Medial temporal lobe. MR image. Slice index 12. 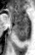 <segmentation>
  <posterior_hippocampus>15:24:28:41</posterior_hippocampus>
  <anterior_hippocampus>10:6:28:23</anterior_hippocampus>
</segmentation>